Brain
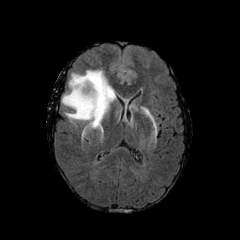
FLAIR MRI.
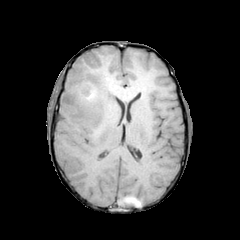
T1-weighted magnetic resonance.
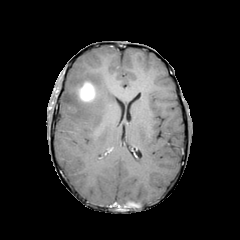
Same slice, post-contrast T1-weighted magnetic resonance.
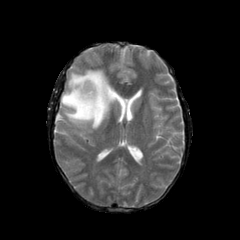
Same slice, T2-weighted MR image.
The enhancing tumor appears at 78:82:95:102. The edema is located at 61:69:116:127.